512x512; CT image; Slice 318/761; Image width 400 mm 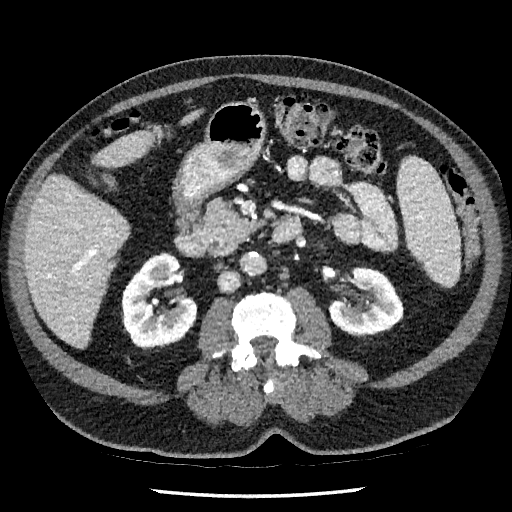

liver:
  - [24, 175, 128, 347]
  - [93, 131, 153, 167]
  - [182, 111, 198, 124]
kidney:
  - [330, 268, 402, 333]
  - [122, 254, 196, 346]